Image size 512x512; CT scan slice
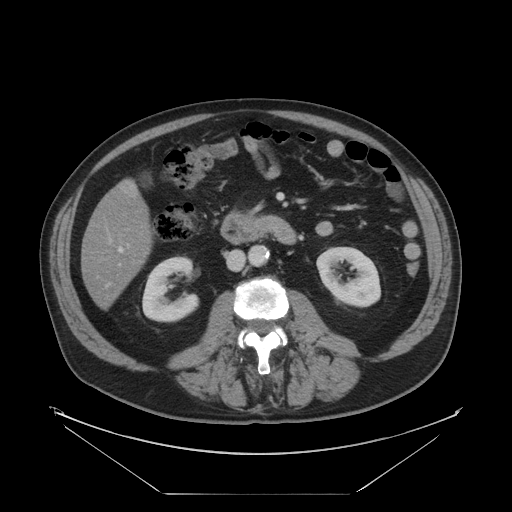
- pancreas: 250,220,269,235